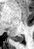

MR; Image size 34x49

Segmented structures:
• posterior hippocampus: x1=11 y1=35 x2=23 y2=41